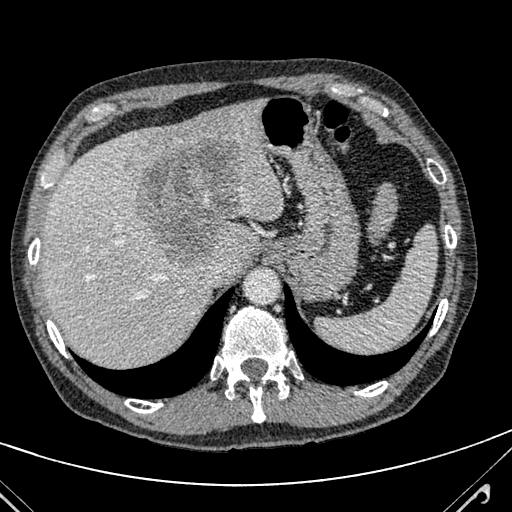

CT scan slice, Liver
Annotated regions:
• liver: 42 98 283 366
• hepatic lesion: 123 159 133 167, 135 136 241 267